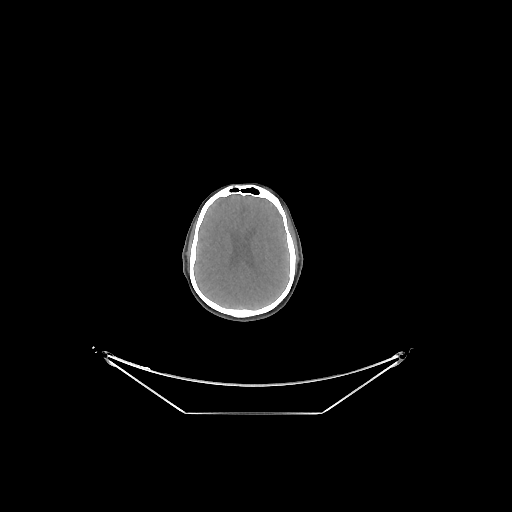

CT | Brain

Brain — bbox(194, 194, 289, 309).